512x512 px | CT scan slice | Slice 391/588

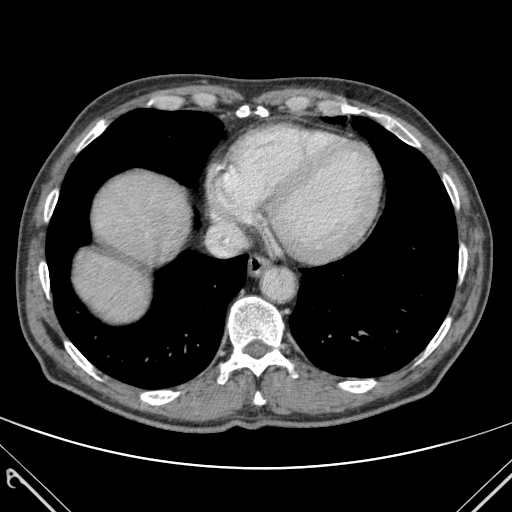

{
  "bone": [
    "region(39, 261, 49, 298)",
    "region(444, 175, 458, 206)",
    "region(78, 121, 105, 149)",
    "region(65, 342, 99, 379)",
    "region(141, 391, 178, 404)",
    "region(424, 318, 450, 357)",
    "region(218, 297, 292, 383)",
    "region(458, 246, 467, 278)",
    "region(339, 380, 375, 392)",
    "region(44, 189, 57, 220)",
    "region(254, 392, 264, 404)",
    "region(368, 112, 419, 146)",
    "region(237, 106, 267, 116)"
  ],
  "liver": [
    "region(74, 249, 149, 322)",
    "region(92, 171, 188, 265)"
  ],
  "lung": [
    "region(289, 116, 457, 376)",
    "region(324, 116, 346, 123)",
    "region(46, 109, 247, 388)"
  ]
}